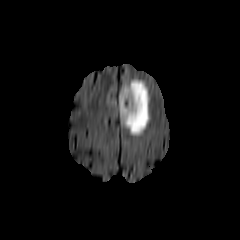
FLAIR magnetic resonance.
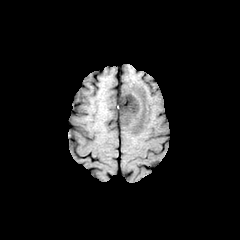
T1-weighted magnetic resonance of the same slice.
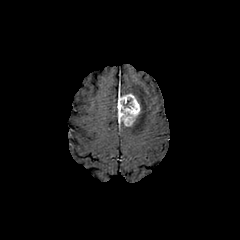
Post-contrast T1-weighted MR of the same slice.
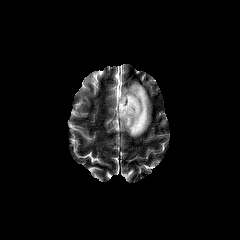
T2-weighted MR image.
The edema lies within bbox(118, 80, 150, 136). The enhancing tumor is bounded by bbox(118, 92, 140, 126).